Computed tomography, Lower abdomen
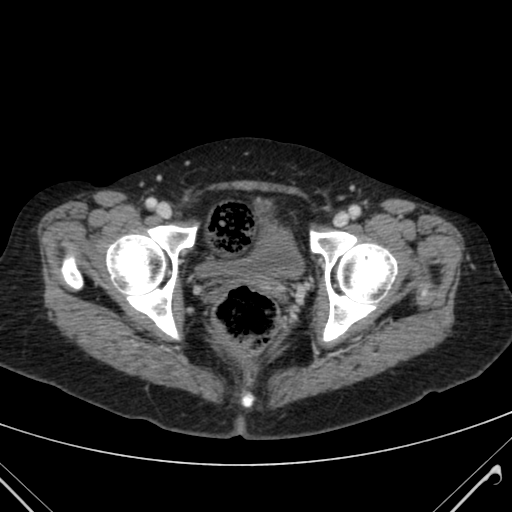 The urinary bladder appears at 204:205:301:283.